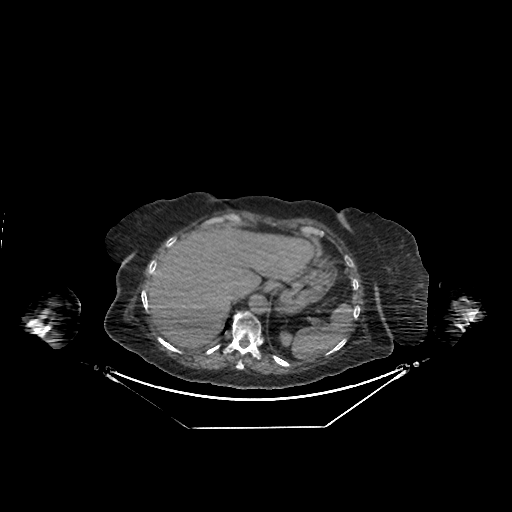 CT slice
<segmentation>
  <liver>[146,226,316,351]</liver>
</segmentation>